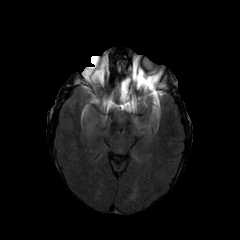
FLAIR magnetic resonance.
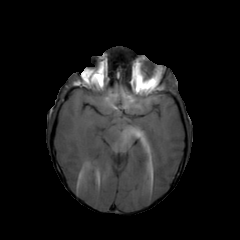
Same slice, T1-weighted magnetic resonance.
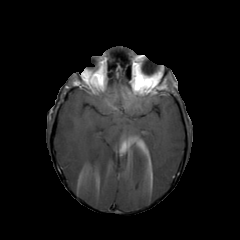
Same slice, post-contrast T1-weighted MRI.
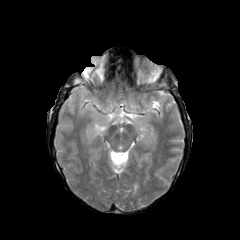
T2-weighted magnetic resonance.
240x240 px
* edema: box=[141, 90, 164, 114]; box=[116, 104, 137, 111]
* non-enhancing tumor core: box=[129, 69, 162, 95]; box=[86, 64, 103, 81]; box=[141, 68, 157, 75]
* enhancing tumor: box=[142, 84, 149, 93]; box=[136, 68, 161, 87]